FLAIR MR.
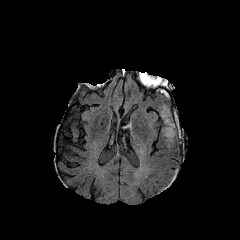
T1-weighted MR image.
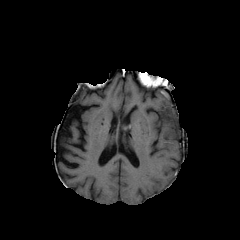
Post-contrast T1-weighted MRI.
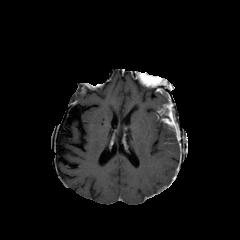
T2-weighted MR image.
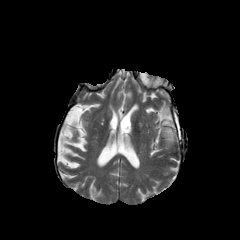
240x240 px.
The enhancing tumor appears at [x1=159, y1=105, x2=179, y2=139]. The edema lies within [x1=162, y1=127, x2=175, y2=147]. The non-enhancing tumor core is bounded by [x1=140, y1=74, x2=163, y2=93].